CT scan slice. Slice 132 of 536. Image size 512x512.

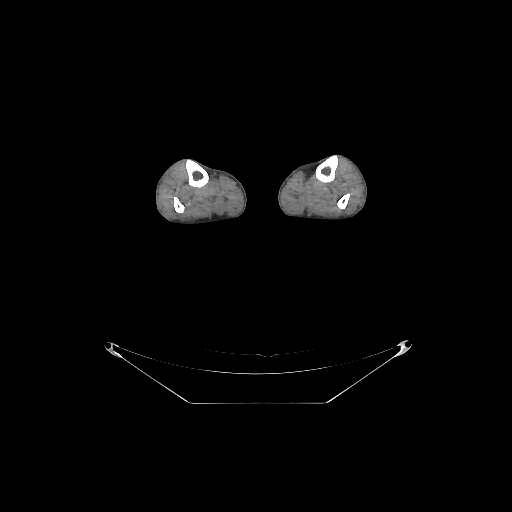

4 bone regions are located at region(186, 160, 208, 187); region(337, 193, 349, 208); region(316, 155, 337, 182); region(174, 197, 184, 212).